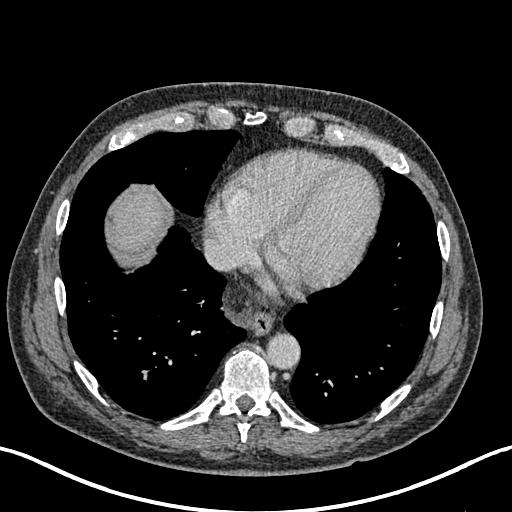
CT.

Segmented structures:
• liver: (left=107, top=187, right=171, bottom=265)